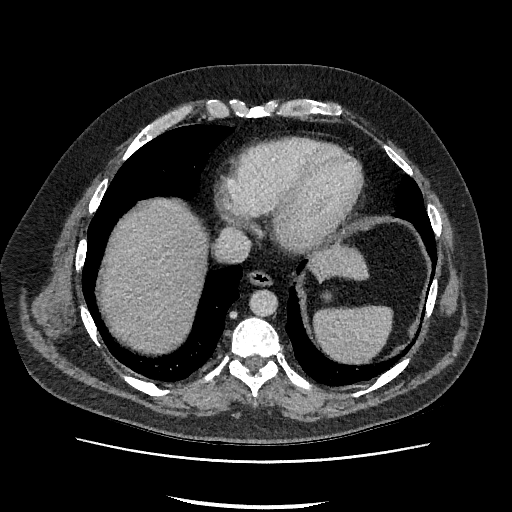

Computed tomography. Abdomen. 2 liver regions appear at (310, 249, 367, 280), (101, 201, 206, 351).